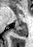 MRI

The posterior hippocampus is at bbox=[14, 24, 27, 36].